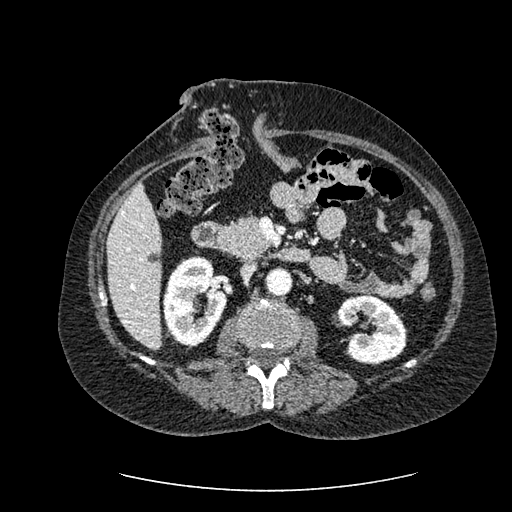 CT slice. The liver lies within rect(107, 182, 162, 349). The liver lesion lies within rect(147, 252, 161, 264). 2 kidney regions appear at rect(338, 296, 405, 363); rect(163, 257, 226, 345).